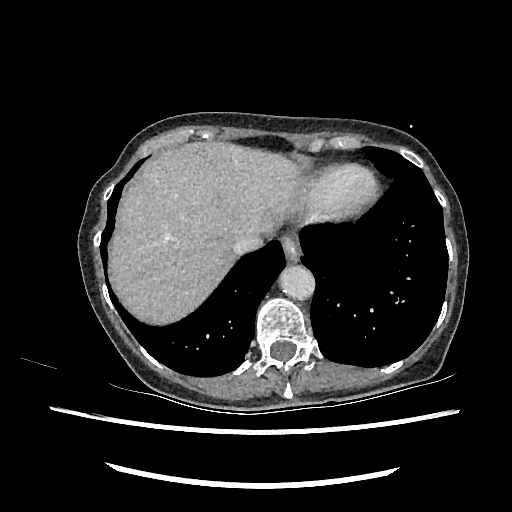
CT

Annotated regions:
* liver: <bbox>113, 142, 300, 323</bbox>